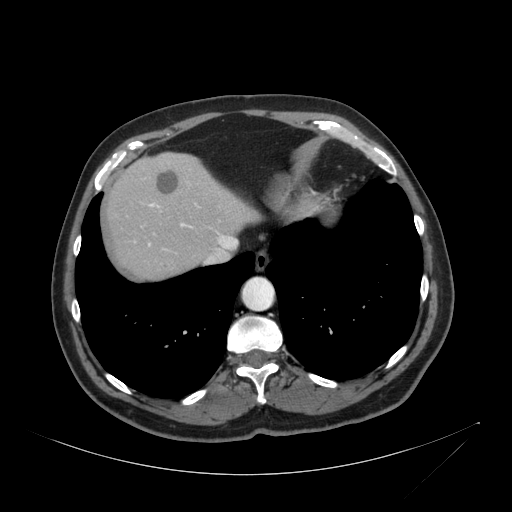

Image size 512x512, CT slice
Liver at [x1=103, y1=152, x2=259, y2=278].